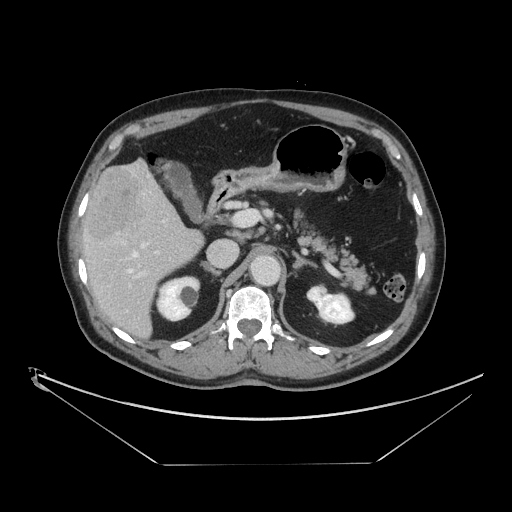
Abdomen, Image size 512x512, Computed tomography
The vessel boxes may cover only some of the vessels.
Hepatic vessel = 147,175,149,176; 141,243,147,247; 138,272,145,275; 156,251,158,253; 132,252,137,257; 123,242,125,244; 126,310,127,311; 128,269,132,272.
Liver tumor = 85,166,145,243.